Computed tomography, 512x512 px, Slice 51 of 93
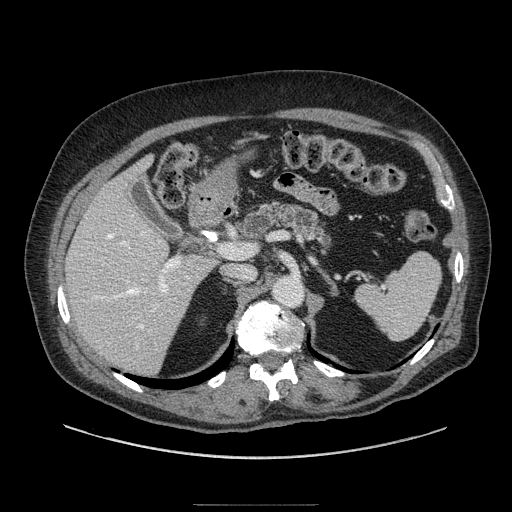

Pancreas: bounding box left=241, top=203, right=332, bottom=250.